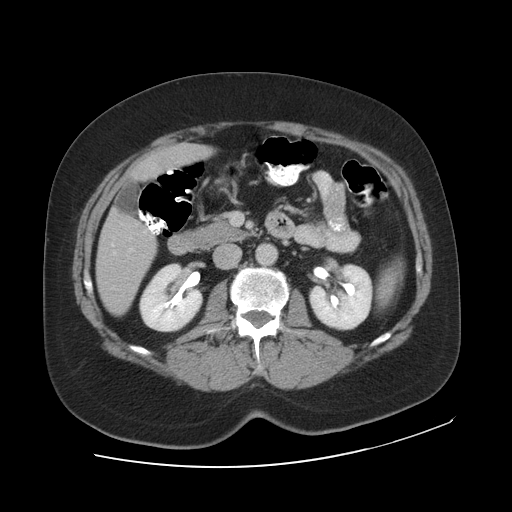
CT; Image size 512x512

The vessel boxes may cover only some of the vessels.
Segmented structures:
- hepatic vessel: bbox=[111, 243, 113, 246]; bbox=[129, 248, 133, 251]; bbox=[113, 251, 116, 254]; bbox=[129, 237, 131, 240]; bbox=[111, 285, 115, 289]